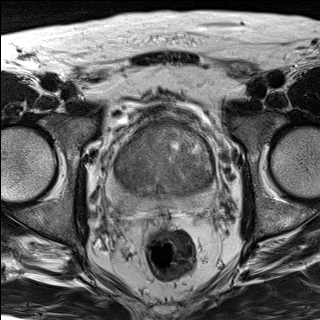
T2-weighted magnetic resonance.
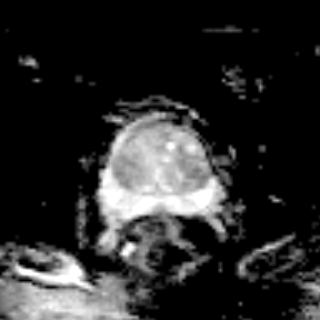
ADC MRI.
The prostate peripheral zone appears at x1=107 y1=158 x2=214 y2=214. The prostate transition zone is at x1=114 y1=126 x2=214 y2=196.